Image size 512x512. Field of view 356 mm wide, 1.25 mm slice spacing. CT image. 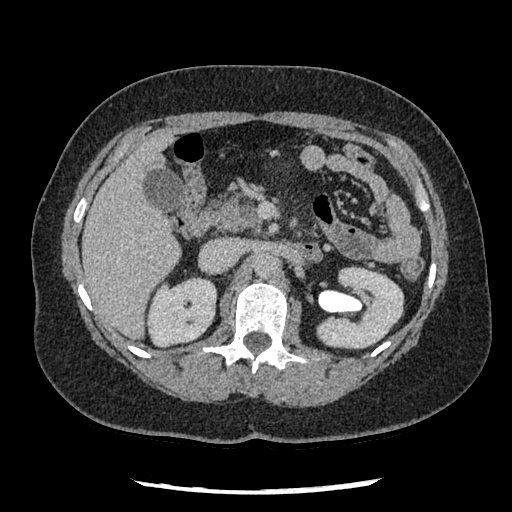
The pancreas lies within <box>213,192,259,231</box>.